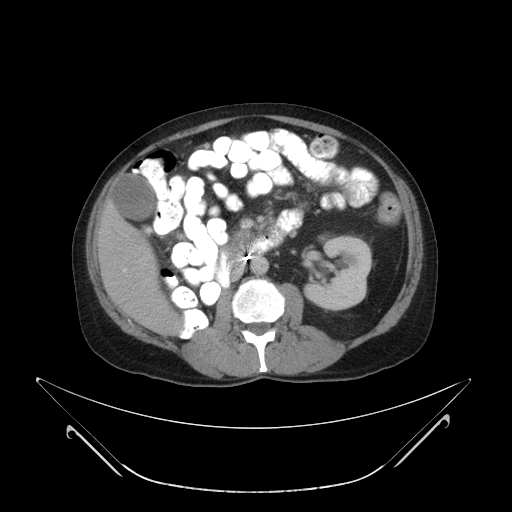 CT scan slice. Abdomen.

<segmentation>
  <pancreas>(225, 230, 252, 276)</pancreas>
</segmentation>